Slice index 118; Brain
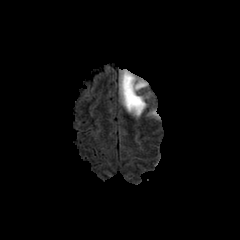
FLAIR MR.
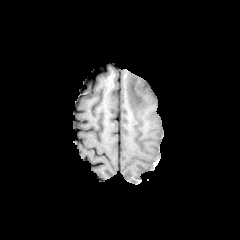
Same slice, T1-weighted MR.
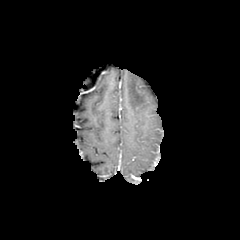
Post-contrast T1-weighted magnetic resonance of the same slice.
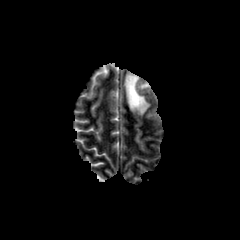
Same slice, T2-weighted MR image.
The edema is bounded by 121,72,149,115.